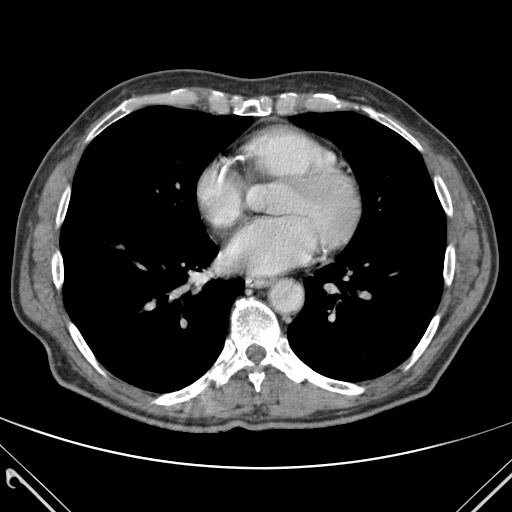
CT image | Chest

11 bone regions are located at region(87, 101, 132, 139); region(52, 247, 63, 291); region(409, 316, 438, 365); region(233, 100, 272, 115); region(70, 324, 101, 372); region(435, 177, 451, 214); region(314, 94, 339, 103); region(155, 298, 363, 404); region(56, 189, 69, 228); region(444, 247, 454, 283); region(363, 109, 420, 148). 2 lung regions appear at region(287, 111, 446, 381); region(60, 106, 252, 391).